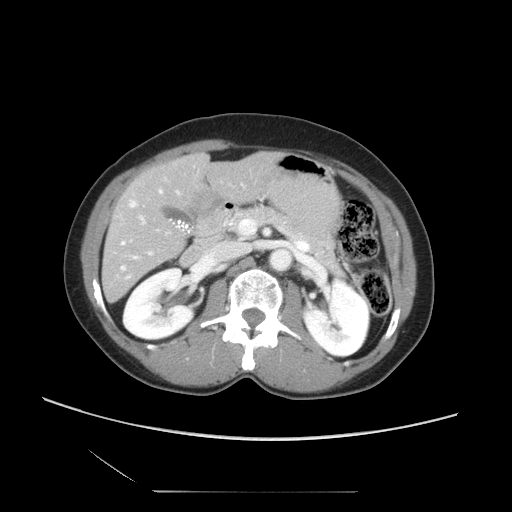 CT
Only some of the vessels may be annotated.
{
  "hepatic_vessel": [
    "bbox=[128, 199, 136, 206]",
    "bbox=[241, 184, 243, 185]",
    "bbox=[147, 251, 151, 254]",
    "bbox=[165, 231, 169, 234]",
    "bbox=[138, 215, 144, 223]",
    "bbox=[176, 190, 179, 193]",
    "bbox=[126, 274, 129, 277]",
    "bbox=[120, 265, 125, 269]",
    "bbox=[158, 189, 162, 193]",
    "bbox=[127, 255, 139, 258]",
    "bbox=[121, 240, 130, 244]"
  ]
}